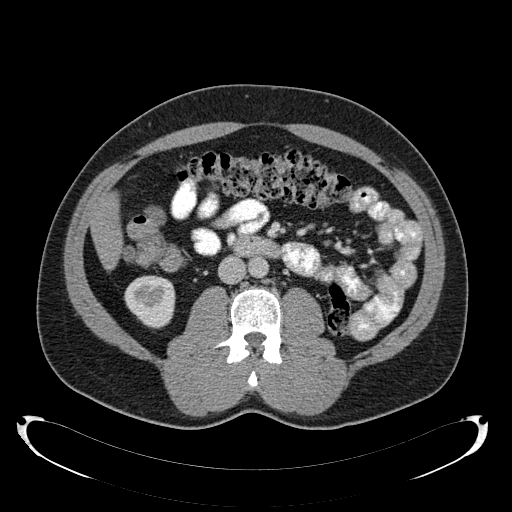 512x512 px, CT image
The liver is at x1=90 y1=193 x2=121 y2=267. The kidney is located at x1=125 y1=276 x2=174 y2=327.